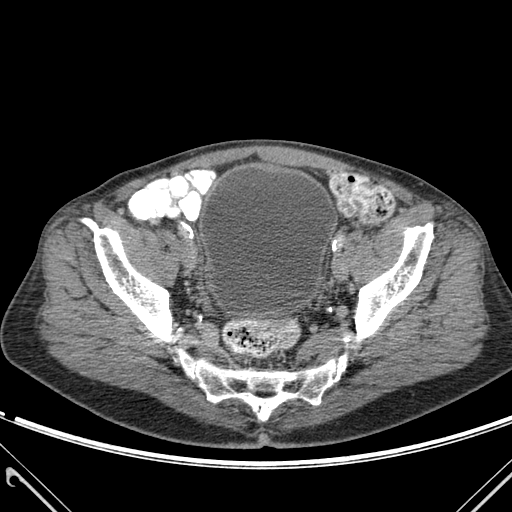 512x512 px. CT slice. Annotated regions:
* bone: x1=355, y1=223, x2=433, y2=341; x1=82, y1=218, x2=177, y2=341; x1=177, y1=349, x2=346, y2=420
* urinary bladder: x1=202, y1=168, x2=335, y2=312